Field of view 240x240 mm, 240x240 px
FLAIR MRI.
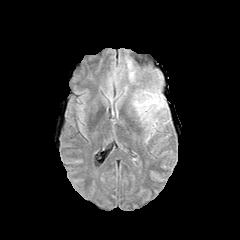
T1-weighted MRI.
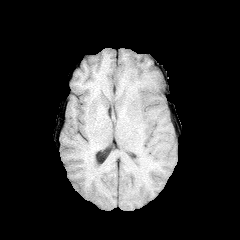
Post-contrast T1-weighted MR image.
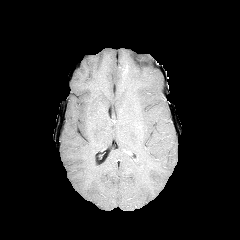
T2-weighted MR image.
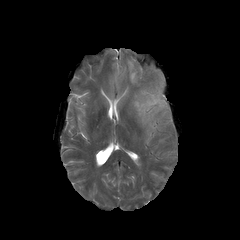
{"edema": ["x1=132, y1=88, x2=165, y2=131"]}